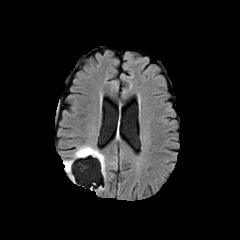
FLAIR MR.
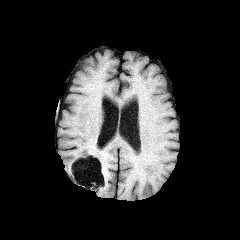
Same slice, T1-weighted magnetic resonance.
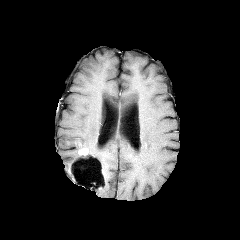
Post-contrast T1-weighted MRI of the same slice.
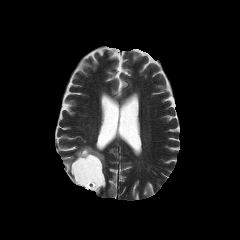
T2-weighted magnetic resonance of the same slice.
{"enhancing_tumor": ["[78, 148, 91, 155]"], "edema": ["[64, 144, 99, 177]", "[100, 154, 105, 179]"], "non-enhancing_tumor_core": ["[68, 150, 103, 174]"]}